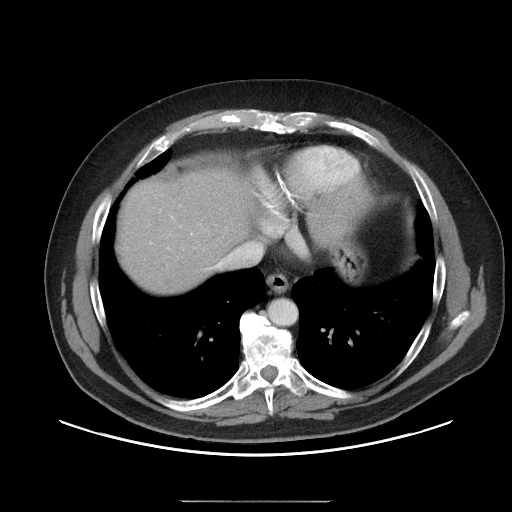 Abdomen, CT scan slice
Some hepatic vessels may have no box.
Hepatic vessel — 214:242:258:267.